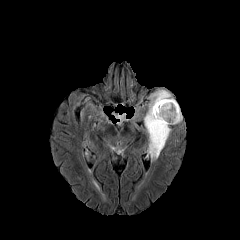
FLAIR MRI.
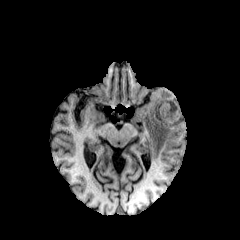
T1-weighted MR.
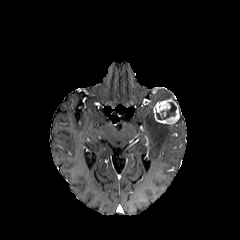
Same slice, post-contrast T1-weighted magnetic resonance.
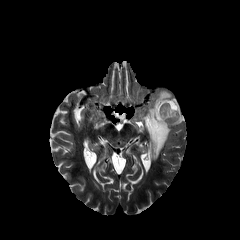
T2-weighted MR of the same slice.
non-enhancing tumor core: {"x1": 161, "y1": 102, "x2": 176, "y2": 119} | edema: {"x1": 143, "y1": 91, "x2": 174, "y2": 162} | enhancing tumor: {"x1": 153, "y1": 100, "x2": 180, "y2": 125}